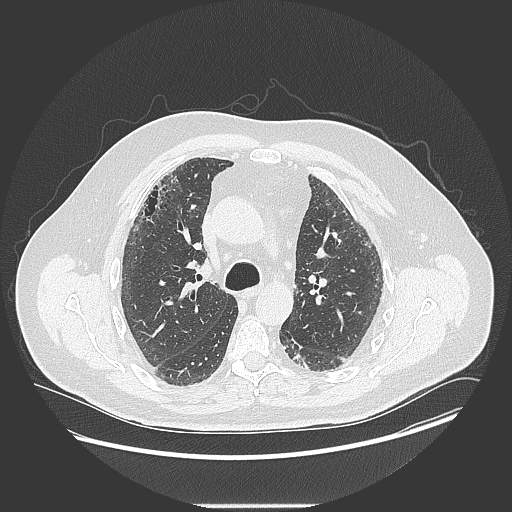

Lung, CT scan slice, Image size 512x512

{"lung_tumor": ["(279, 329, 309, 369)"]}